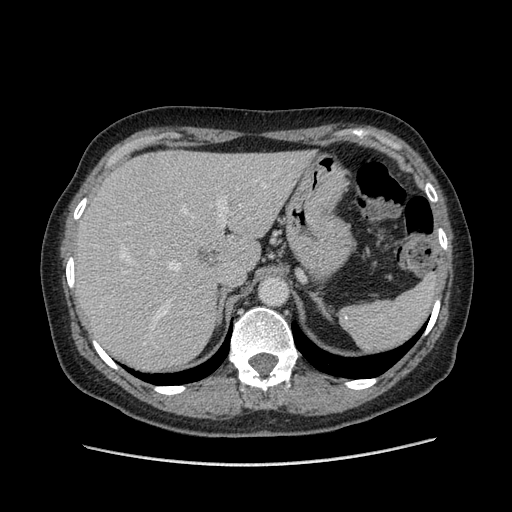 CT slice | Image size 512x512
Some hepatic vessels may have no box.
Annotated regions:
* hepatic vessel: 126,280,129,281; 153,305,167,321; 120,247,131,262; 168,262,180,270; 150,251,153,253; 210,199,226,226; 129,222,130,224; 188,212,193,216